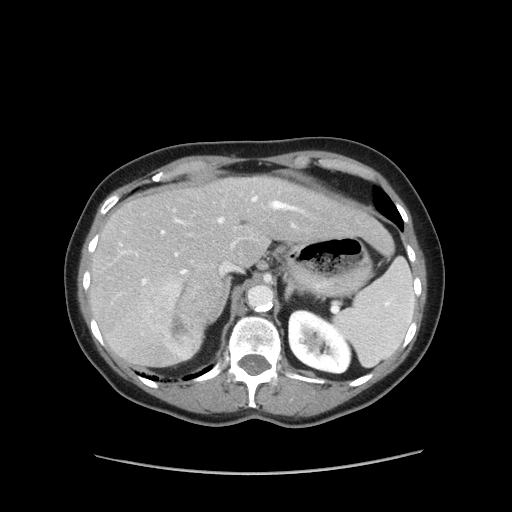
CT; Liver
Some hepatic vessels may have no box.
The liver tumor appears at <bbox>139, 272, 214, 358</bbox>. 12 hepatic vessel regions are bounded by <bbox>219, 260, 240, 273</bbox>, <bbox>270, 202, 301, 211</bbox>, <bbox>181, 270, 186, 272</bbox>, <bbox>174, 218, 183, 223</bbox>, <bbox>175, 253, 177, 255</bbox>, <bbox>142, 279, 145, 283</bbox>, <bbox>290, 223, 295, 227</bbox>, <bbox>120, 250, 137, 254</bbox>, <bbox>231, 237, 242, 249</bbox>, <bbox>252, 196, 256, 200</bbox>, <bbox>219, 218, 223, 222</bbox>, <bbox>162, 230, 164, 233</bbox>.